Field of view 403 mm wide, 0.70 mm slice spacing. CT scan slice.
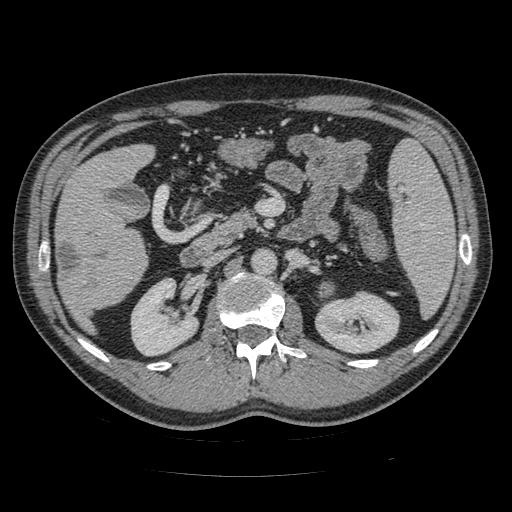

The pancreatic tumor appears at 320 283 333 296. The pancreas lies within 215 213 254 239.